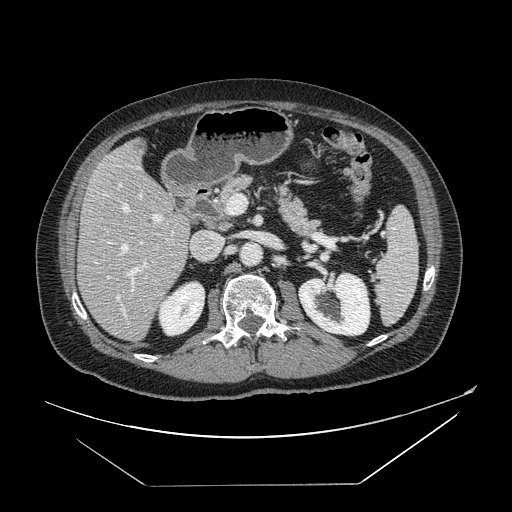 CT scan slice | Abdomen
pancreas:
  - x1=277 y1=187 x2=320 y2=235
  - x1=219 y1=175 x2=252 y2=205